CT

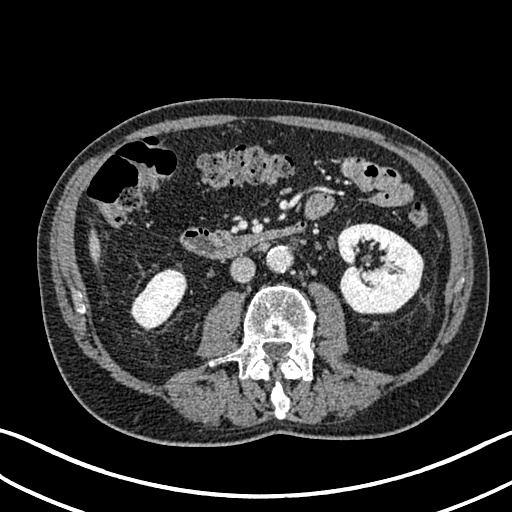 The liver is bounded by bbox=[89, 233, 100, 261]. 2 kidney regions are bounded by bbox=[132, 270, 185, 328]; bbox=[338, 224, 422, 312].